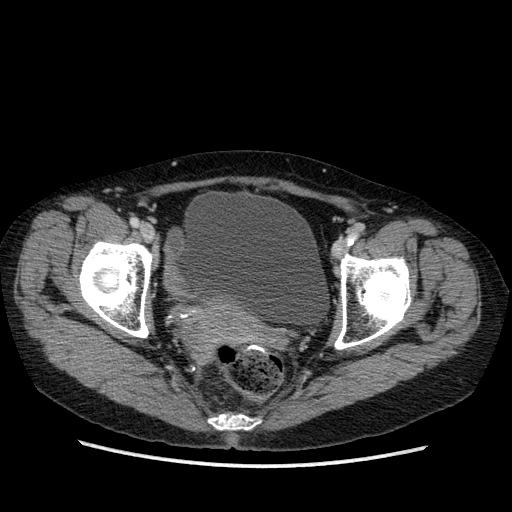
Computed tomography | Lower abdomen

<segmentation>
  <urinary_bladder>[177, 190, 329, 326]</urinary_bladder>
</segmentation>